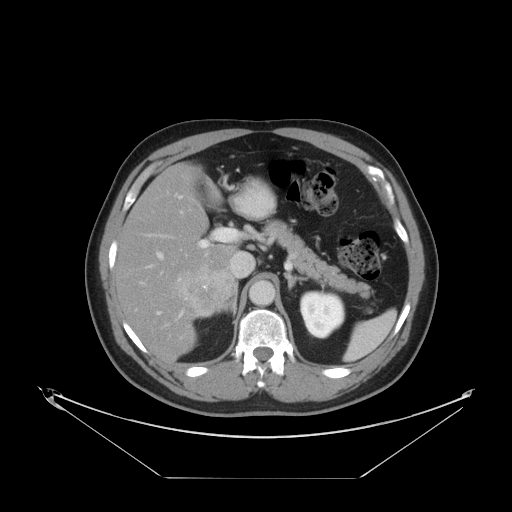
CT image

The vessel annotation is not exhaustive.
{"hepatic_vessel": ["region(216, 227, 234, 241)", "region(157, 311, 160, 314)", "region(157, 253, 162, 257)", "region(178, 312, 182, 317)", "region(147, 235, 154, 235)", "region(179, 196, 181, 198)", "region(147, 266, 150, 267)", "region(199, 241, 207, 247)"], "liver_tumor": ["region(178, 267, 236, 316)"]}